Slice 115 of 155, Field of view 240 mm wide, 1.00 mm slice spacing
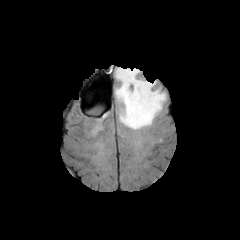
FLAIR MR.
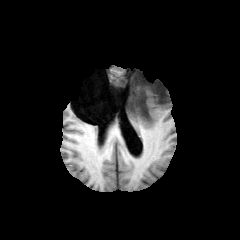
T1-weighted magnetic resonance.
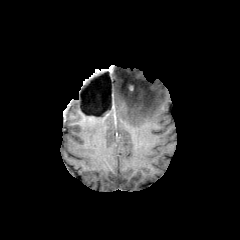
Post-contrast T1-weighted MR.
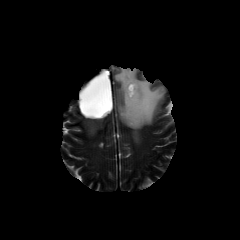
T2-weighted MRI.
non-enhancing tumor core: bbox(126, 83, 135, 94) | edema: bbox(115, 68, 165, 131)